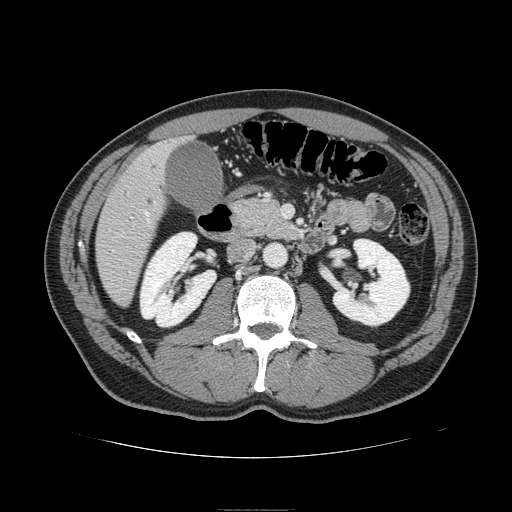

CT image

The pancreas appears at <bbox>230, 198, 298, 240</bbox>.